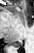
MR | Hippocampus
The posterior hippocampus appears at bbox=[10, 40, 22, 47].